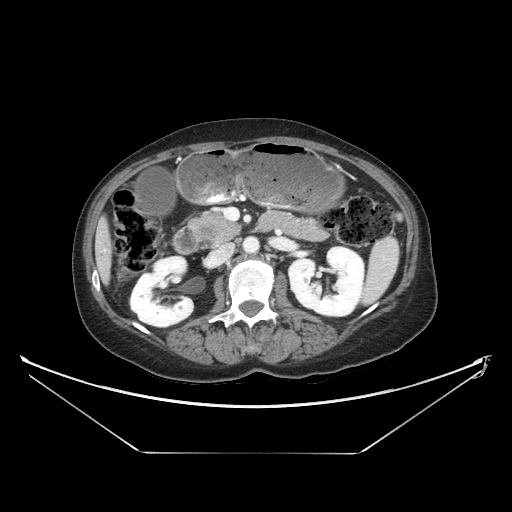
Image size 512x512 | CT
* pancreas: box=[192, 213, 240, 241]
* pancreatic tumor: box=[199, 223, 219, 238]